CT. Image size 512x512. Slice 454/689. Abdomen.
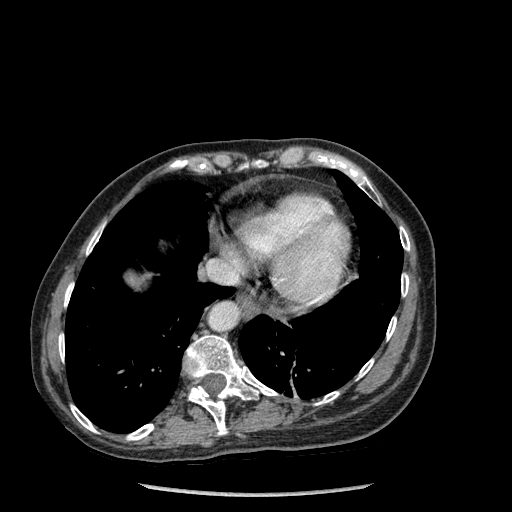 13 bone regions are located at [400, 226, 410, 250], [70, 404, 98, 433], [58, 333, 64, 362], [183, 335, 277, 435], [356, 359, 373, 380], [401, 273, 409, 296], [64, 282, 73, 307], [386, 316, 396, 340], [126, 424, 153, 440], [86, 224, 104, 255], [314, 391, 339, 405], [329, 158, 375, 196], [254, 160, 266, 167]. 2 lung regions appear at [239, 170, 402, 398], [65, 180, 234, 433]. The liver is at [127, 274, 137, 284].